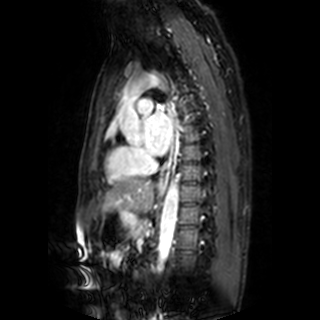
MR image
The left atrium lies within 144 106 172 156.